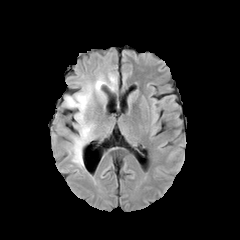
FLAIR magnetic resonance.
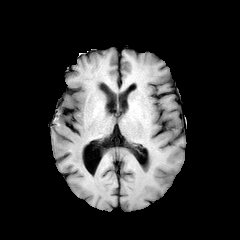
T1-weighted MRI.
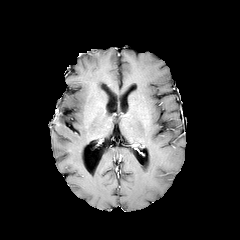
Post-contrast T1-weighted MR image.
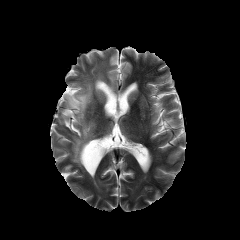
T2-weighted MR image of the same slice.
Brain.
edema: [63, 72, 117, 167] | non-enhancing tumor core: [66, 96, 76, 107]